FLAIR magnetic resonance.
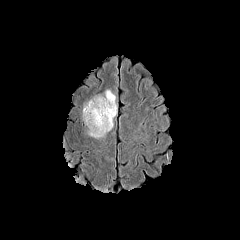
T1-weighted MR image.
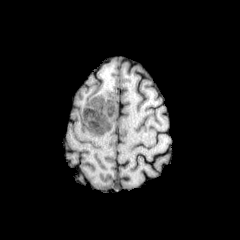
Post-contrast T1-weighted magnetic resonance.
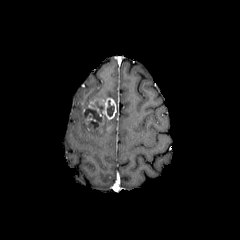
T2-weighted MR image.
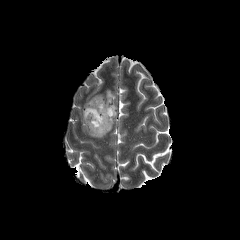
Brain
Enhancing tumor at <box>89,98,116,119</box>.
Edema at <box>85,119,113,137</box>, <box>106,90,115,101</box>.
Non-enhancing tumor core at <box>84,101,109,130</box>, <box>107,100,114,116</box>.